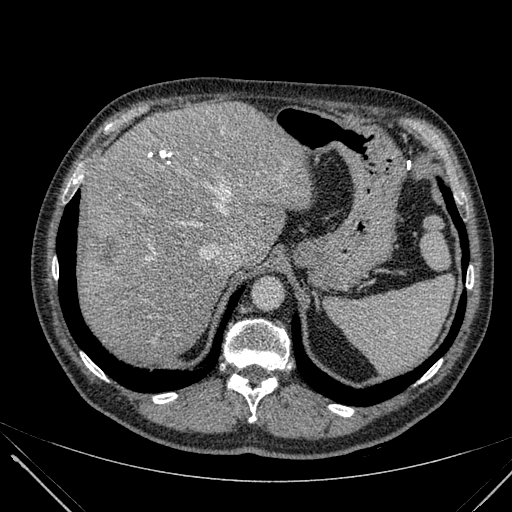
512x512 | Computed tomography

Hepatic lesion — x1=96 y1=238 x2=116 y2=263.
Liver — x1=77 y1=103 x2=312 y2=366.